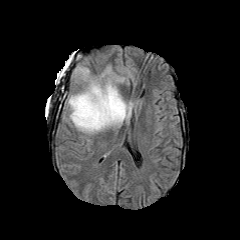
FLAIR MRI.
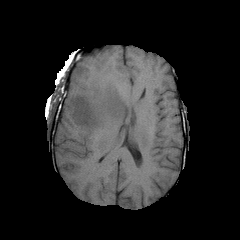
T1-weighted MR image.
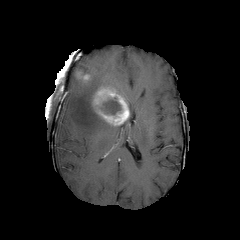
Post-contrast T1-weighted MR image of the same slice.
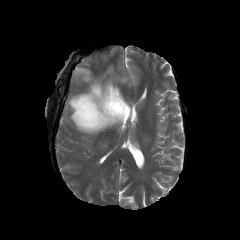
Same slice, T2-weighted magnetic resonance.
Image size 240x240
2 enhancing tumor regions are bounded by {"x1": 92, "y1": 85, "x2": 129, "y2": 125}, {"x1": 75, "y1": 68, "x2": 89, "y2": 80}. 3 edema regions appear at {"x1": 67, "y1": 66, "x2": 113, "y2": 134}, {"x1": 103, "y1": 74, "x2": 124, "y2": 88}, {"x1": 77, "y1": 66, "x2": 89, "y2": 74}. The non-enhancing tumor core is located at {"x1": 100, "y1": 99, "x2": 120, "y2": 114}.